CT | Head

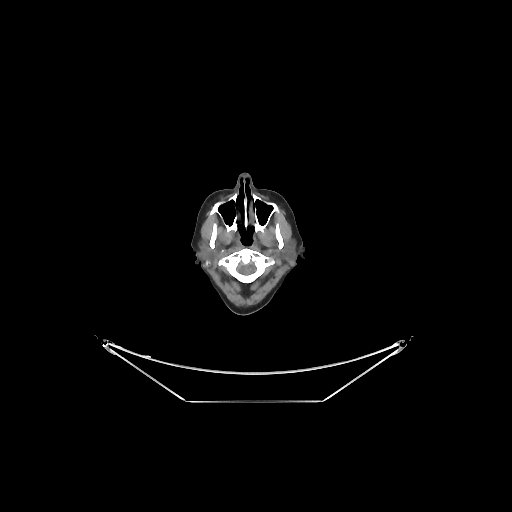
<segmentation>
  <brain>x1=236 y1=260 x2=256 y2=275</brain>
</segmentation>